Slice 82/155, 240x240 px
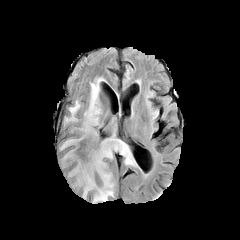
FLAIR MR.
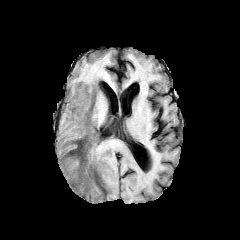
Same slice, T1-weighted magnetic resonance.
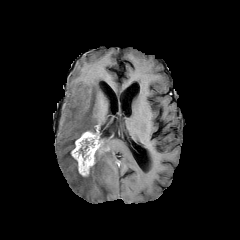
Post-contrast T1-weighted magnetic resonance of the same slice.
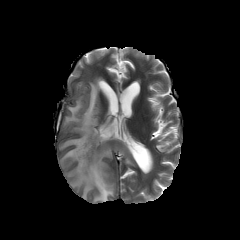
T2-weighted magnetic resonance of the same slice.
enhancing_tumor:
  - <bbox>71, 127, 100, 175</bbox>
edema:
  - <bbox>64, 116, 132, 203</bbox>
  - <bbox>64, 77, 105, 135</bbox>
  - <bbox>60, 138, 77, 149</bbox>
non-enhancing_tumor_core:
  - <bbox>78, 139, 100, 159</bbox>